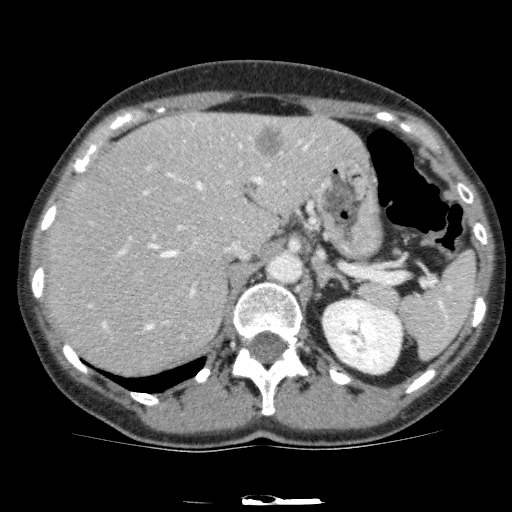

CT | Abdomen

hepatic_lesion:
  - left=251, top=122, right=286, bottom=160
  - left=189, top=238, right=208, bottom=252
liver:
  - left=45, top=112, right=369, bottom=371
kidney:
  - left=323, top=300, right=401, bottom=373